Slice 39 of 84 | 512x512 | CT image 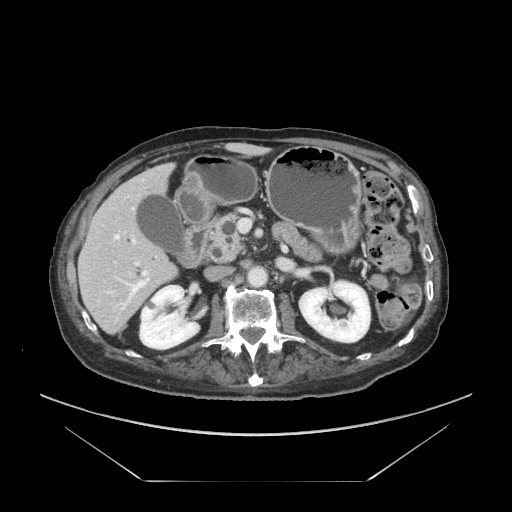

Pancreas: rect(211, 214, 241, 261).